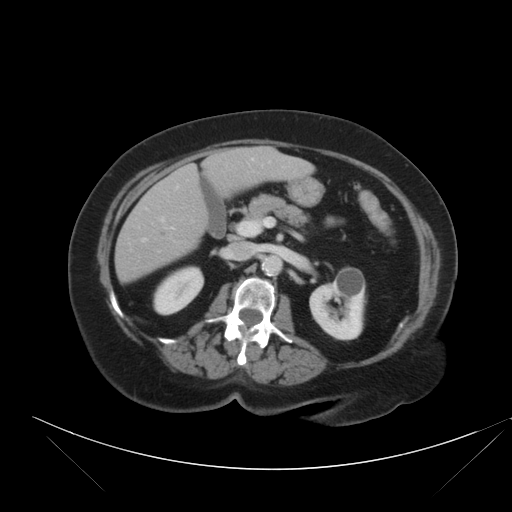
CT image, Image size 512x512, Liver

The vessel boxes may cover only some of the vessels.
10 hepatic vessel regions are bounded by left=142, top=238, right=146, bottom=241; left=190, top=165, right=194, bottom=169; left=175, top=185, right=178, bottom=189; left=164, top=226, right=174, bottom=229; left=146, top=207, right=147, bottom=209; left=269, top=161, right=270, bottom=162; left=248, top=158, right=253, bottom=164; left=158, top=250, right=160, bottom=252; left=160, top=217, right=164, bottom=221; left=282, top=166, right=285, bottom=167.